CT scan slice; Abdomen
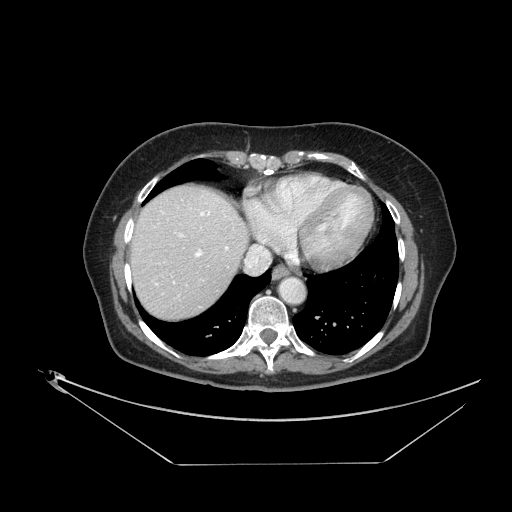 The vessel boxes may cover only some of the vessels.
<segmentation>
  <hepatic_vessel>245 246 269 273, 161 211 164 213, 195 249 202 257, 224 246 228 250, 199 210 210 216, 178 233 183 237</hepatic_vessel>
</segmentation>